Slice index 454. CT scan slice. Liver.
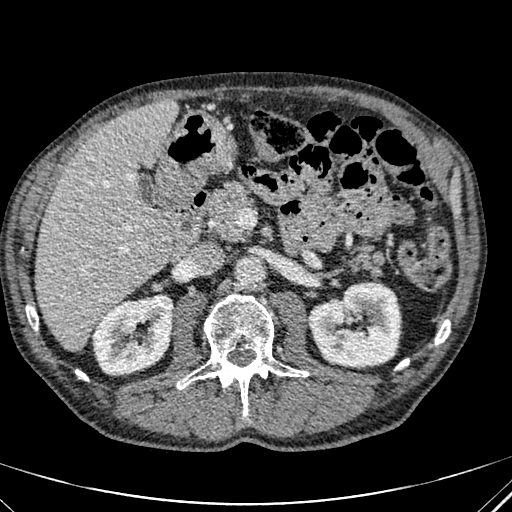

The liver appears at <bbox>35, 99, 177, 351</bbox>. 2 kidney regions are located at <bbox>310, 283, 399, 366</bbox>, <bbox>93, 296, 172, 374</bbox>.